Brain.
FLAIR MR.
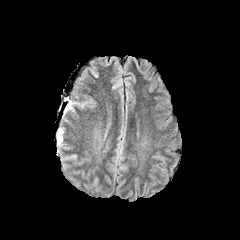
T1-weighted MR image.
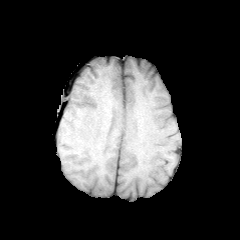
Post-contrast T1-weighted MR.
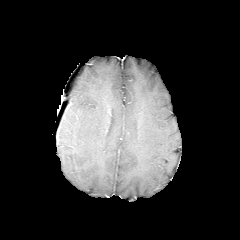
T2-weighted MR image.
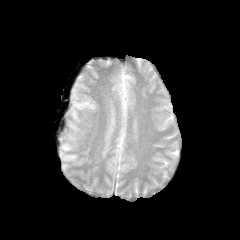
edema:
  - 69 100 86 108